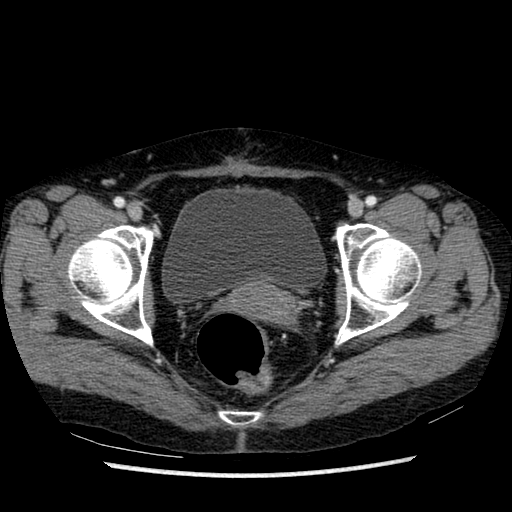 CT slice.
Urinary bladder: [161,186,326,304].